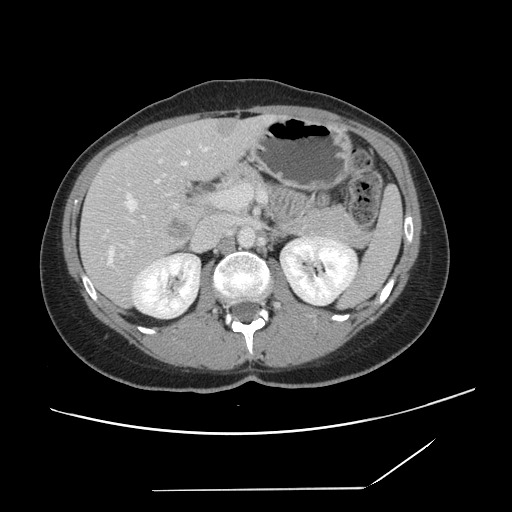 Abdomen; Image size 512x512; Computed tomography
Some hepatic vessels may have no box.
hepatic_vessel:
  - <box>108,248,113,264</box>
  - <box>173,204,177,207</box>
  - <box>160,160,161,162</box>
  - <box>156,180,158,182</box>
  - <box>107,230,108,231</box>
  - <box>168,193,170,194</box>
  - <box>200,146,206,150</box>
  - <box>126,194,136,210</box>
  - <box>103,236,105,237</box>
  - <box>187,151,189,153</box>
  - <box>130,240,132,243</box>
  - <box>143,216,144,218</box>
  - <box>182,162,186,165</box>
  - <box>121,255,122,256</box>
liver_tumor:
  - <box>168,220,192,239</box>